CT. Slice index 119. 512x512 px. 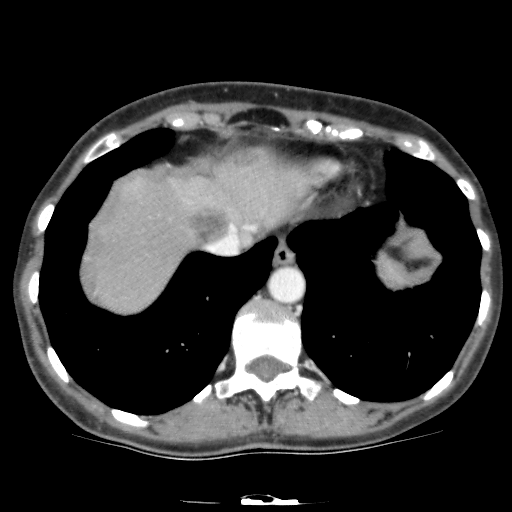 Hepatic lesion = [233,151,259,169], [185,206,231,244].
Liver = [82,148,312,313].